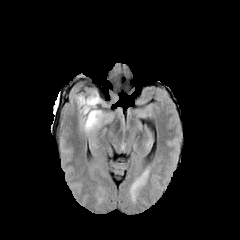
FLAIR MRI.
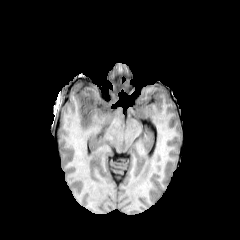
T1-weighted magnetic resonance.
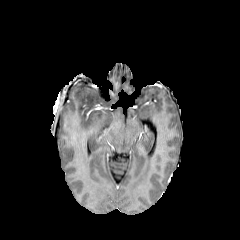
Post-contrast T1-weighted MR image.
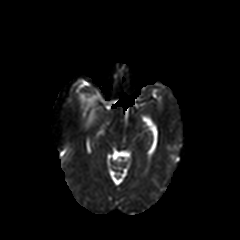
T2-weighted magnetic resonance.
240x240 px; Brain
edema:
  - (76,90,103,130)